FLAIR MR image.
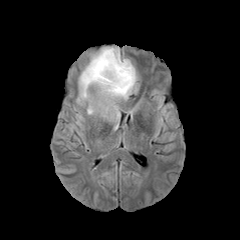
T1-weighted MRI.
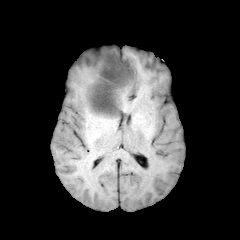
Post-contrast T1-weighted magnetic resonance.
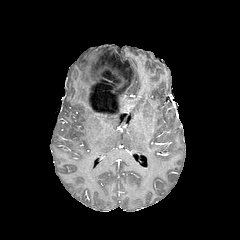
T2-weighted MRI.
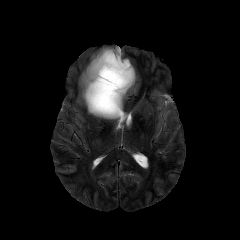
Brain
The non-enhancing tumor core is bounded by <box>87,55,130,115</box>. The edema lies within <box>77,45,138,123</box>.